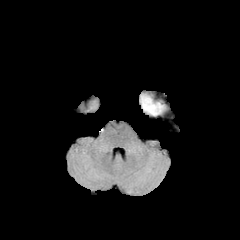
FLAIR MR image.
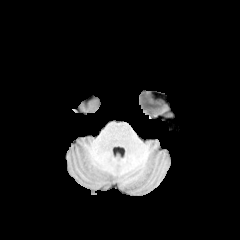
Same slice, T1-weighted magnetic resonance.
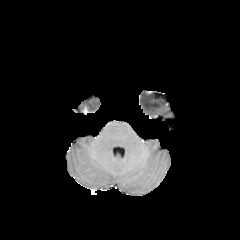
Same slice, post-contrast T1-weighted MR.
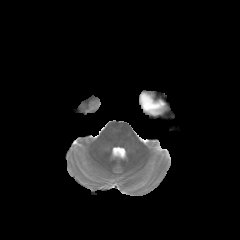
T2-weighted MRI.
Brain
The non-enhancing tumor core is located at [x1=142, y1=94, x2=160, y2=111]. The edema appears at [x1=142, y1=104, x2=165, y2=115].